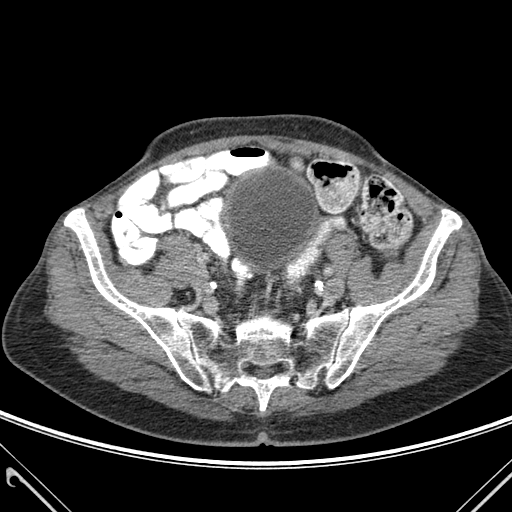 CT scan slice
{"bone": ["(64, 209, 461, 410)"]}